FLAIR MR image.
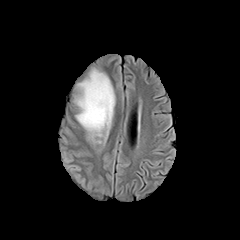
T1-weighted MR image.
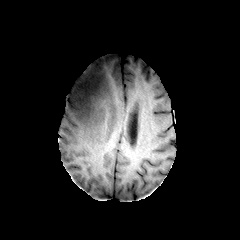
Post-contrast T1-weighted MRI.
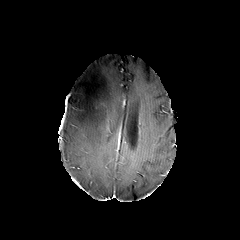
T2-weighted MR image.
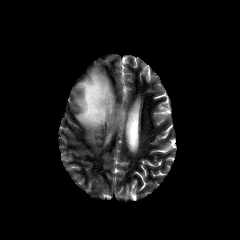
edema:
  - 74:68:115:145